Slice 22 of 36; MRI
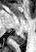

• posterior hippocampus: box(14, 33, 26, 45)